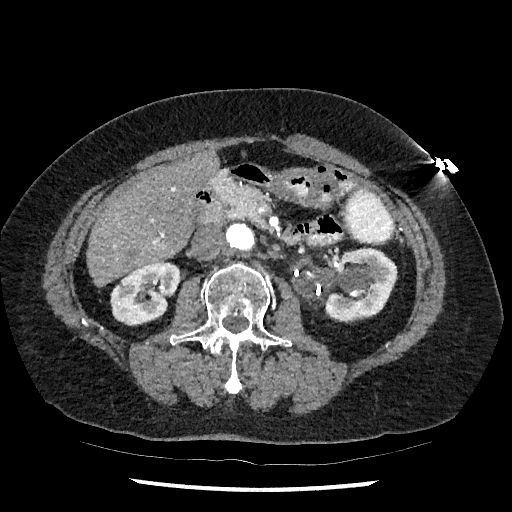

Abdomen; CT image
2 kidney regions appear at (left=111, top=262, right=179, bottom=324), (left=326, top=248, right=396, bottom=321). The liver appears at (left=87, top=150, right=219, bottom=287).